CT slice. Abdomen. Slice 35/89.
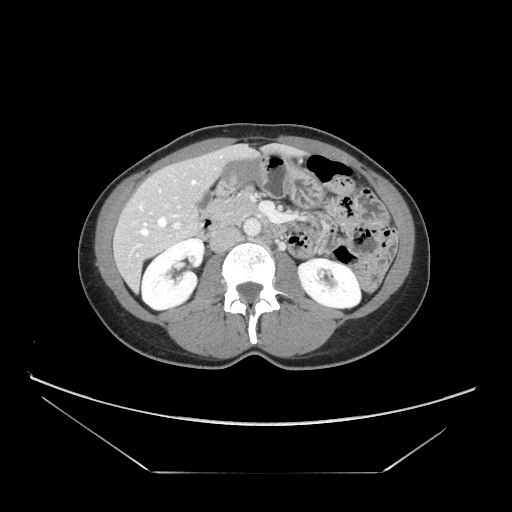 The pancreas is at x1=212, y1=189, x2=260, y2=226.